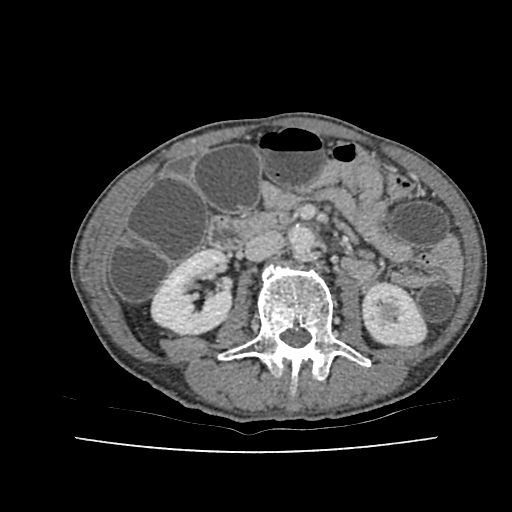 512x512 px; Abdomen; CT slice
Segmented structures:
• kidney: x1=152, y1=250, x2=230, y2=333; x1=363, y1=284, x2=425, y2=344